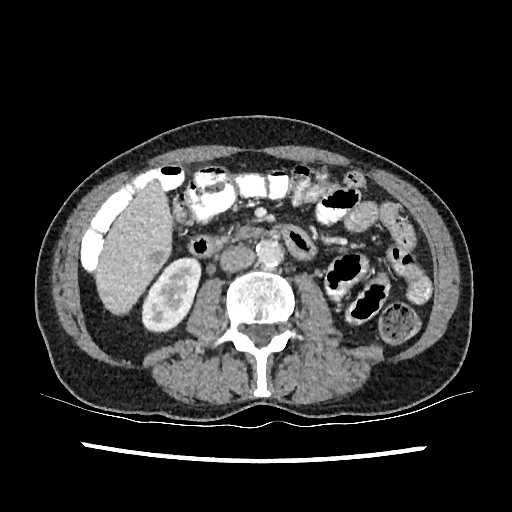
Liver. CT.
{"kidney": ["rect(143, 259, 200, 330)"], "liver_lesion": ["rect(150, 251, 163, 263)"], "liver": ["rect(97, 178, 170, 313)"]}